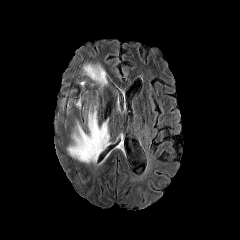
FLAIR magnetic resonance.
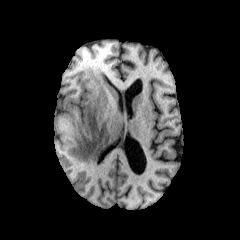
T1-weighted MR image of the same slice.
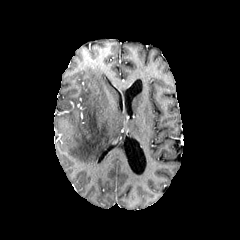
Same slice, post-contrast T1-weighted magnetic resonance.
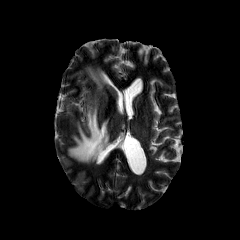
Same slice, T2-weighted magnetic resonance.
<segmentation>
  <edema>[x1=66, y1=96, x2=84, y2=115], [x1=83, y1=64, x2=107, y2=90], [x1=67, y1=92, x2=111, y2=163]</edema>
</segmentation>